Field of view 391x391 mm; Abdomen; CT 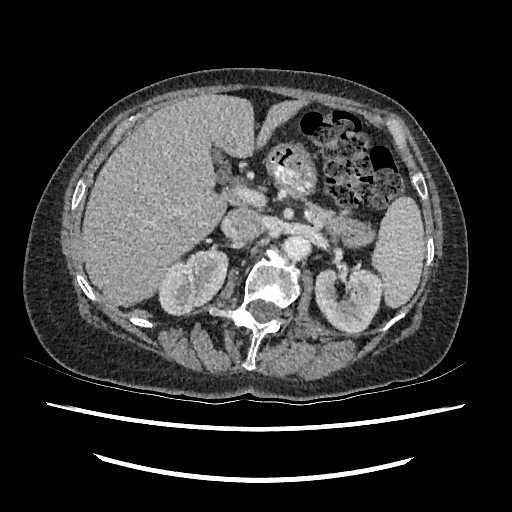 kidney:
  - box(159, 249, 227, 314)
  - box(315, 258, 382, 332)
liver:
  - box(257, 100, 305, 149)
  - box(81, 95, 254, 306)